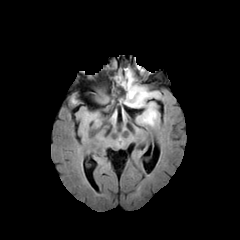
FLAIR MR.
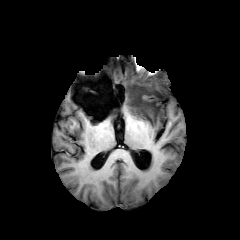
T1-weighted MRI.
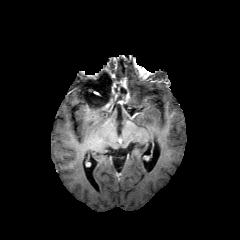
Post-contrast T1-weighted MR of the same slice.
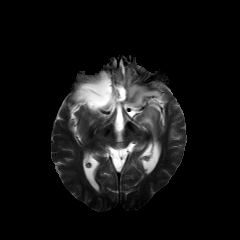
T2-weighted MR.
Head
Non-enhancing tumor core — 132 70 141 83, 95 83 126 107, 118 81 143 115.
Enhancing tumor — 118 78 130 104.
Edema — 125 68 164 129.